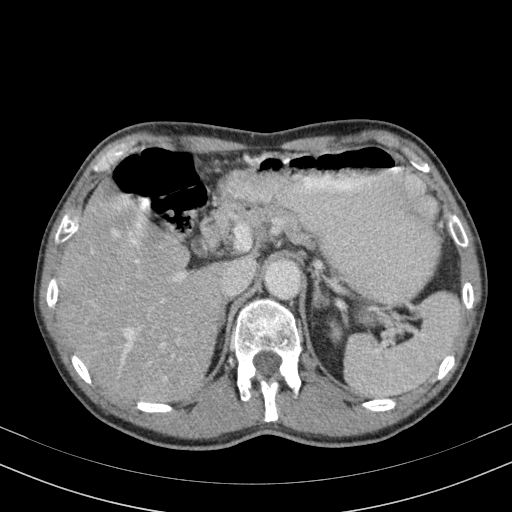 CT | Liver

liver:
  - x1=234 y1=241 x2=250 y2=253
  - x1=58 y1=176 x2=256 y2=407